FLAIR magnetic resonance.
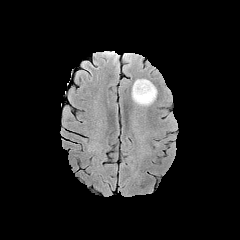
T1-weighted MRI.
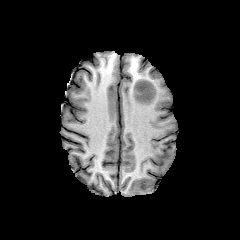
Post-contrast T1-weighted magnetic resonance.
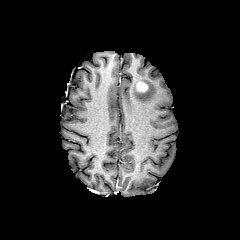
T2-weighted magnetic resonance.
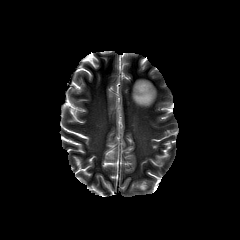
Edema — box=[131, 79, 157, 105].
Enhancing tumor — box=[136, 81, 147, 91].